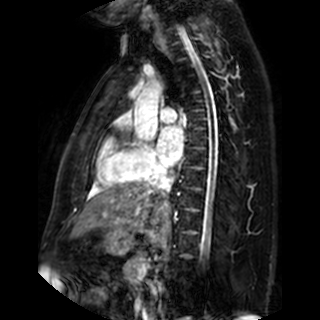
MR image. Image size 320x320.
{"left_atrium": ["(157, 126, 183, 165)"]}